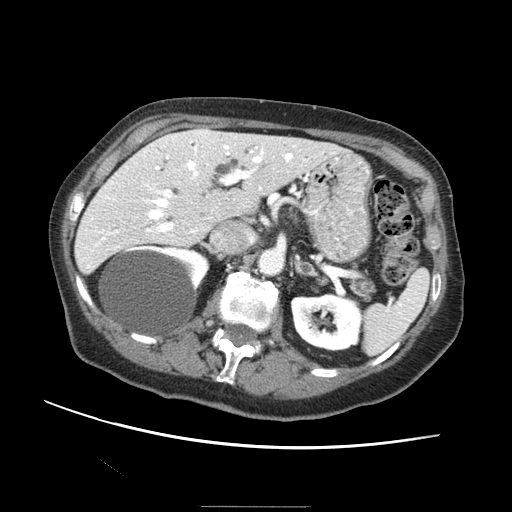
CT
The pancreas is bounded by {"x1": 348, "y1": 273, "x2": 374, "y2": 299}.